Abdomen, Computed tomography, Slice 405/683 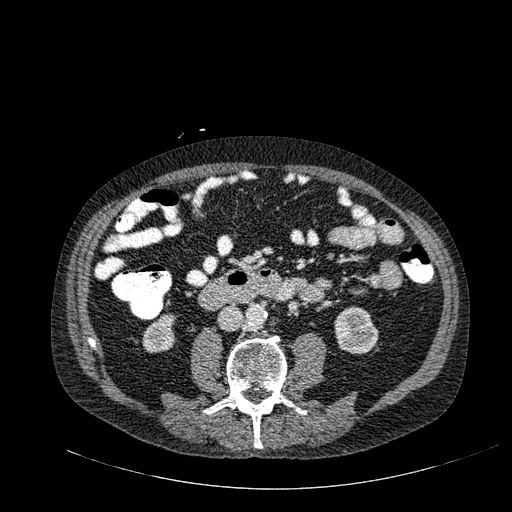
Kidney — 334 307 378 353, 142 313 175 352.